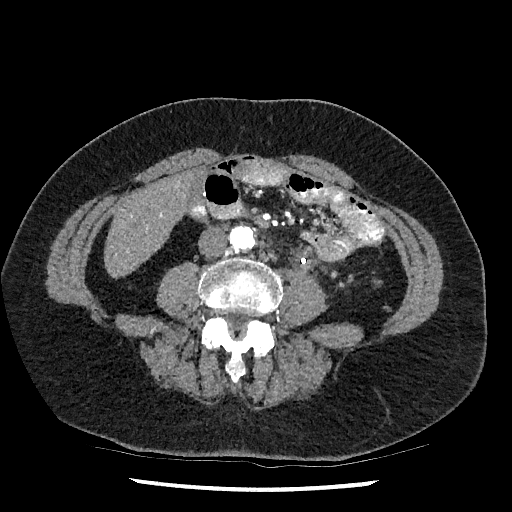 Computed tomography. Annotated regions:
* liver: (103, 171, 196, 278)